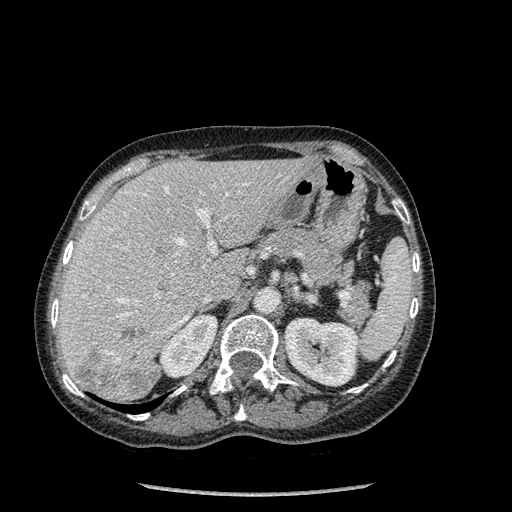
Abdomen. CT slice.

Liver: bounding box [59,158,312,402].
Lung: bounding box [111,399,161,413].
Bone: bounding box [392,199,409,223], [210,314,297,394], [51,298,59,327], [410,252,419,272], [383,350,396,367], [171,385,187,395], [347,384,367,393], [62,241,74,264], [128,413,149,420], [63,374,83,396], [409,298,418,318], [234,404,246,420], [79,201,95,220].
Liver lesion: bounding box [123,368,145,394], [75,349,112,390], [123,327,135,340].
Kidney: bounding box [160,315,216,376], [285,319,358,385].